FLAIR MR.
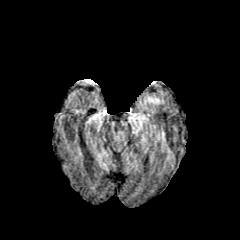
T1-weighted MR image.
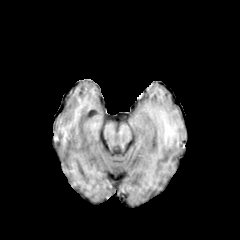
Post-contrast T1-weighted MR image.
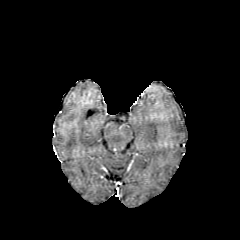
T2-weighted MRI.
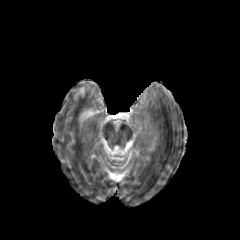
Brain. Image size 240x240.
<segmentation>
  <edema>{"x1": 139, "y1": 94, "x2": 157, "y2": 105}</edema>
</segmentation>